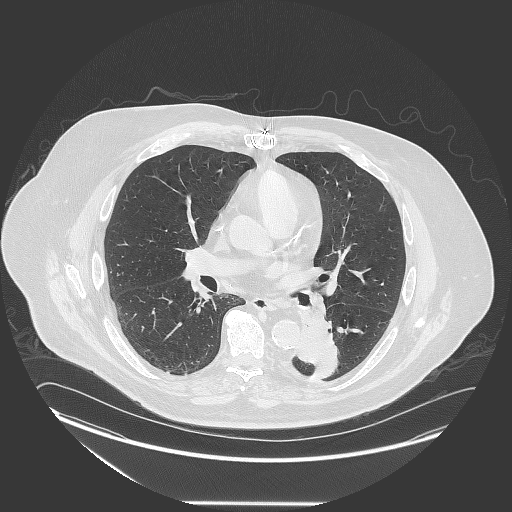 CT
Segmented structures:
• lung tumor: x1=296, y1=293, x2=341, y2=380